FLAIR magnetic resonance.
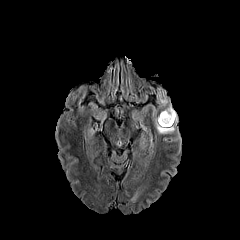
T1-weighted MR image.
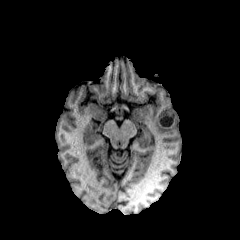
Post-contrast T1-weighted MR image.
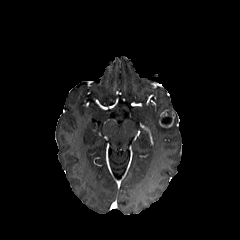
T2-weighted magnetic resonance.
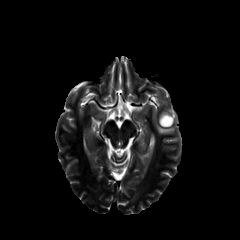
The non-enhancing tumor core is bounded by bbox(161, 116, 171, 124). 2 edema regions appear at bbox(138, 133, 152, 152); bbox(140, 89, 179, 137). The enhancing tumor is located at bbox(159, 110, 175, 127).